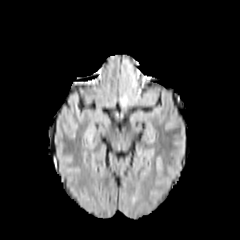
FLAIR MR image.
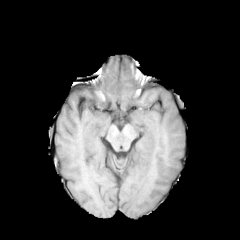
T1-weighted MR.
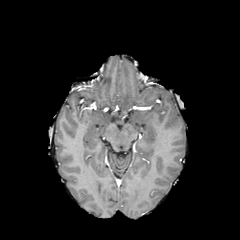
Post-contrast T1-weighted magnetic resonance of the same slice.
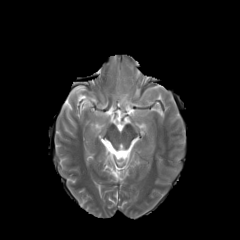
T2-weighted magnetic resonance.
The edema is bounded by region(123, 95, 151, 104).